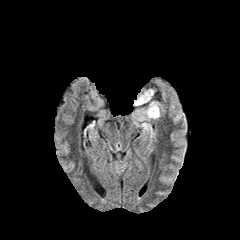
FLAIR MRI.
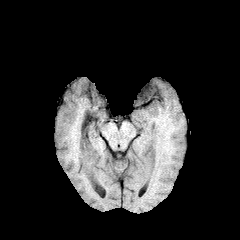
T1-weighted MR image of the same slice.
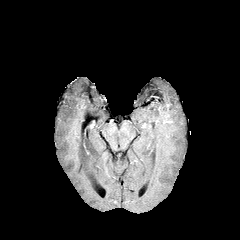
Post-contrast T1-weighted MR of the same slice.
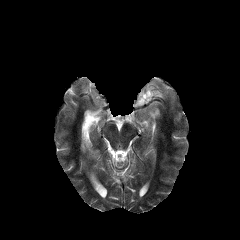
T2-weighted MR image.
240x240 px
edema: <bbox>134, 89, 159, 129</bbox>